FLAIR MR image.
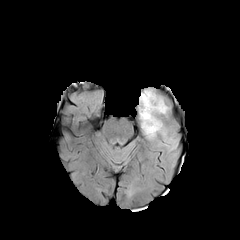
T1-weighted magnetic resonance.
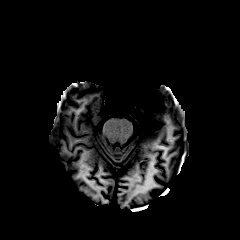
Post-contrast T1-weighted MRI.
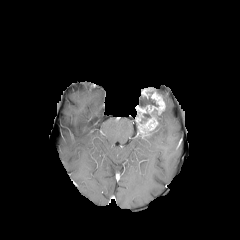
T2-weighted MR image.
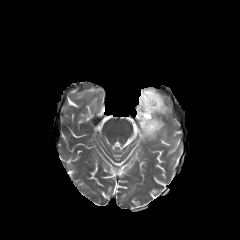
Non-enhancing tumor core: bounding box 139, 96, 158, 106.
Enhancing tumor: bounding box 136, 88, 165, 136.
Edema: bounding box 145, 120, 163, 139.